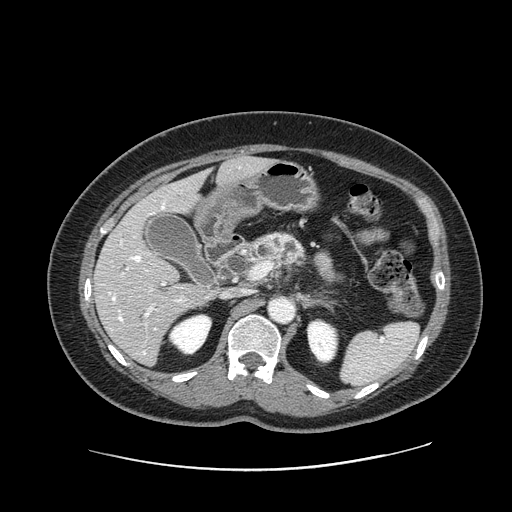 CT slice. 512x512 px.
Pancreas: bounding box [250, 233, 306, 263].